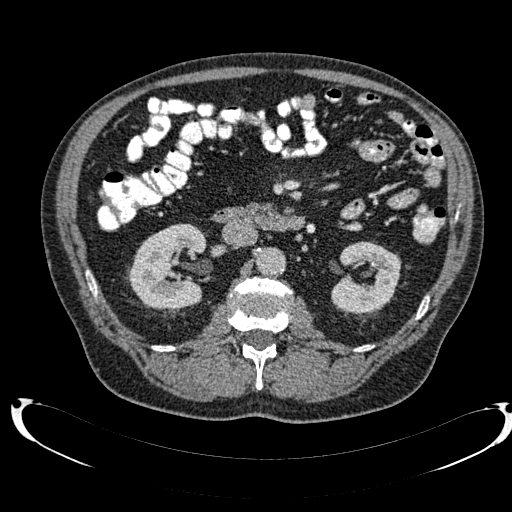 Abdomen; CT
* kidney: left=331, top=242, right=400, bottom=313; left=129, top=224, right=205, bottom=310; left=211, top=245, right=223, bottom=256